Computed tomography; 512x512 px; Liver 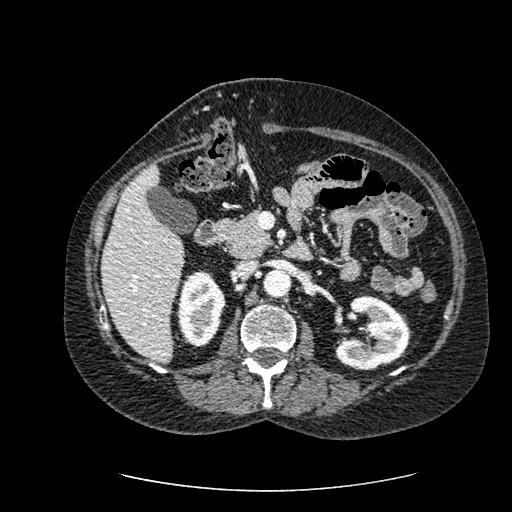 The liver is at 101 165 183 361. 2 kidney regions are located at 178 272 224 345, 335 296 408 369.